FLAIR MR.
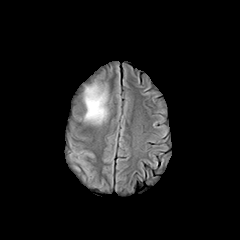
T1-weighted MR image.
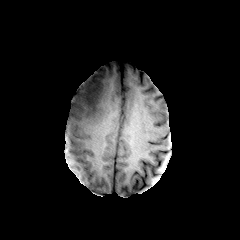
Post-contrast T1-weighted MR image.
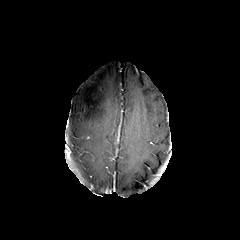
T2-weighted MR.
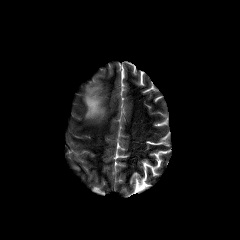
Head; 240x240
The edema is at bbox=[83, 83, 107, 124].